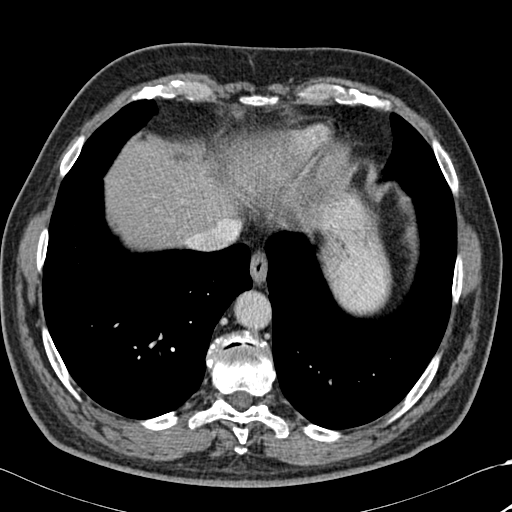 CT scan slice
Segmented structures:
- lung: bbox(265, 113, 456, 429); bbox(42, 99, 252, 419)
- bone: bbox(247, 96, 266, 104); bbox(452, 259, 462, 300); bbox(143, 413, 176, 429); bbox(233, 427, 247, 443); bbox(133, 80, 183, 99); bbox(346, 89, 388, 106); bbox(433, 142, 457, 191); bbox(60, 137, 83, 175); bbox(398, 357, 438, 415); bbox(43, 330, 75, 394); bbox(37, 230, 47, 268); bbox(304, 425, 339, 441); bbox(189, 332, 288, 437)
- liver: bbox(106, 143, 233, 246)